Computed tomography. Slice 415/630. Field of view 330x330 mm.
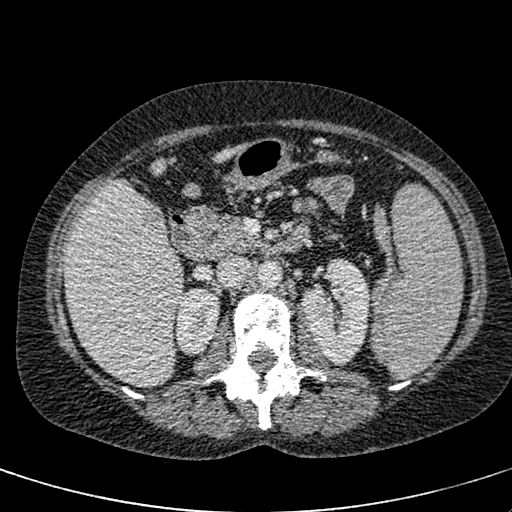 liver: <box>212,144,247,162</box>, <box>66,180,181,385</box>, <box>150,158,165,175</box> | hepatic lesion: <box>140,202,164,230</box> | kidney: <box>302,259,369,364</box>, <box>176,289,219,349</box>